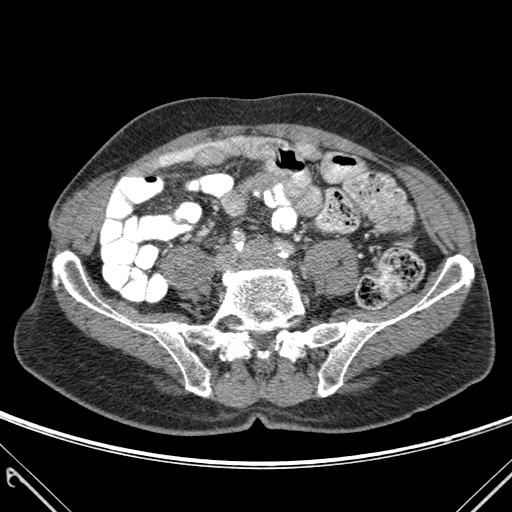
CT image | 512x512 px

2 bone regions appear at {"x1": 258, "y1": 351, "x2": 268, "y2": 357}, {"x1": 53, "y1": 251, "x2": 473, "y2": 396}.